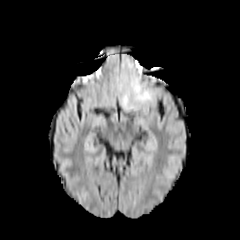
FLAIR MRI.
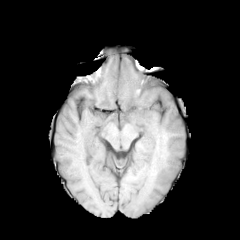
Same slice, T1-weighted MR.
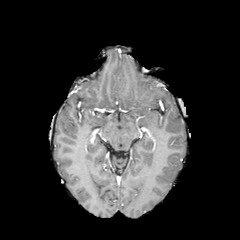
Post-contrast T1-weighted MR image.
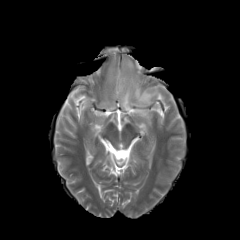
T2-weighted MRI.
Head
Edema — (121, 89, 132, 107), (117, 59, 136, 84), (136, 88, 152, 105).